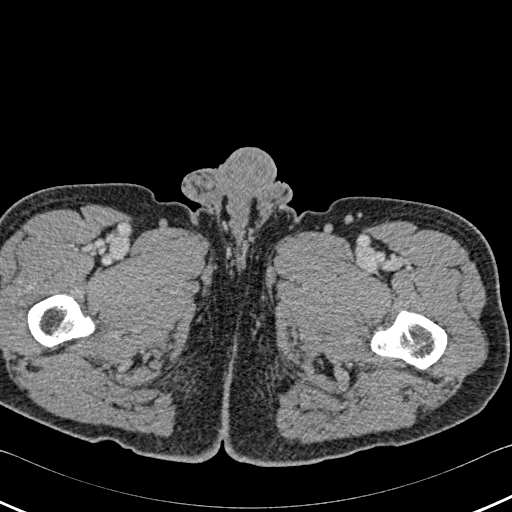 CT slice

Bone — 371,311,446,368; 28,295,93,346.